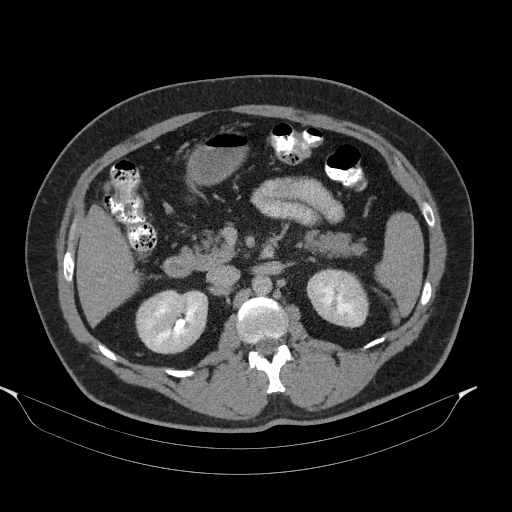
512x512 px | CT image
Segmented structures:
- pancreas: [187, 228, 232, 268], [299, 231, 366, 255]